Slice 100 of 155
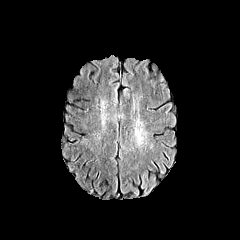
FLAIR MR image.
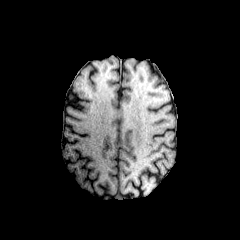
T1-weighted MR image.
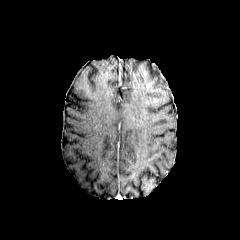
Post-contrast T1-weighted MR of the same slice.
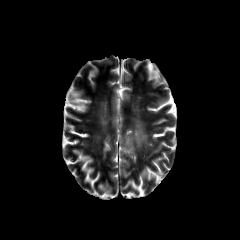
T2-weighted MR image.
The edema is bounded by left=134, top=125, right=147, bottom=145.